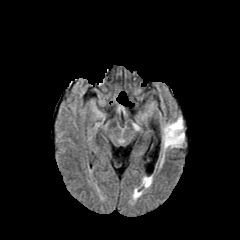
FLAIR MRI.
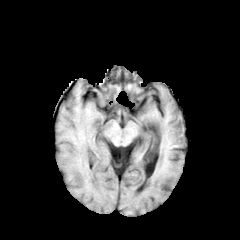
T1-weighted MRI.
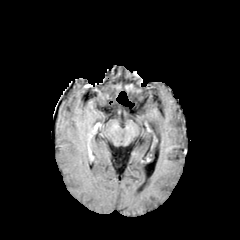
Same slice, post-contrast T1-weighted magnetic resonance.
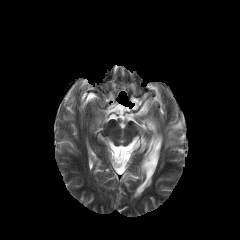
T2-weighted magnetic resonance.
240x240; Head
edema:
  - 161,117,184,149